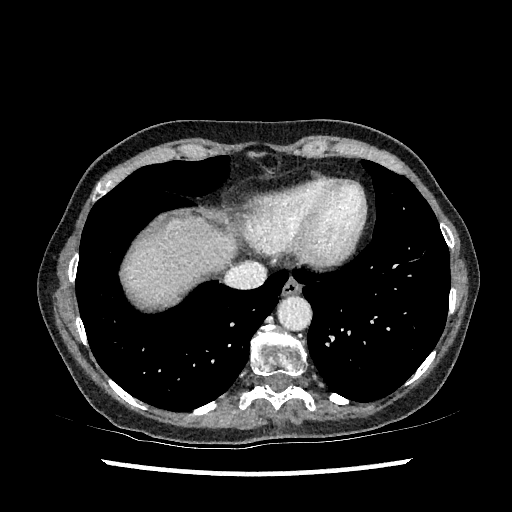

CT, Liver, Image size 512x512

<segmentation>
  <liver>124:218:234:307</liver>
</segmentation>